FLAIR MRI.
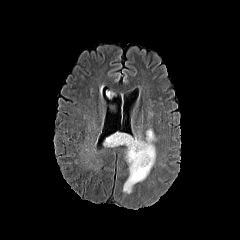
T1-weighted MRI.
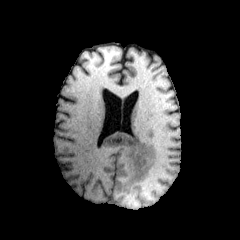
Post-contrast T1-weighted magnetic resonance.
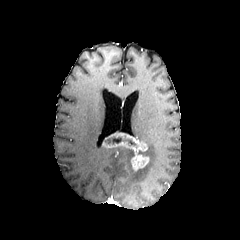
T2-weighted MR image.
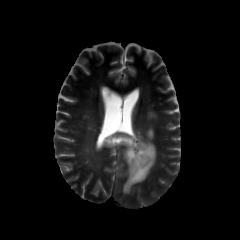
Brain
enhancing tumor: rect(101, 132, 149, 171) | non-enhancing tumor core: rect(105, 137, 121, 144) | edema: rect(123, 128, 155, 193); rect(134, 131, 143, 140); rect(147, 110, 155, 118)